Liver, CT scan slice 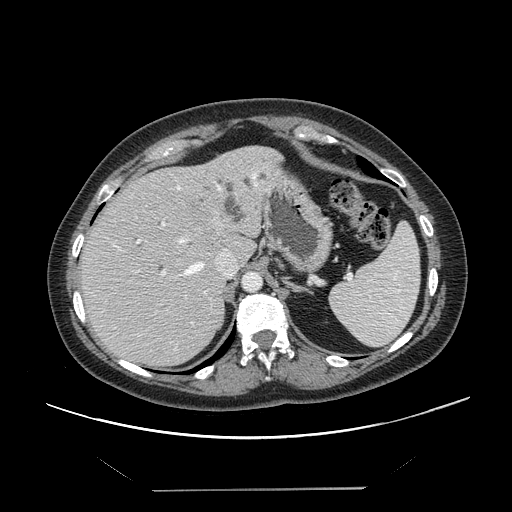 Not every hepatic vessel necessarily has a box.
Segmented structures:
• hepatic vessel: [161,270,165,275], [137,239,139,242], [215,249,237,277], [250,175,263,189], [213,181,222,192], [111,242,119,249], [177,237,188,244], [162,221,165,226], [182,262,204,275]
• liver tumor: [187,193,212,219]